Brain; 240x240 px
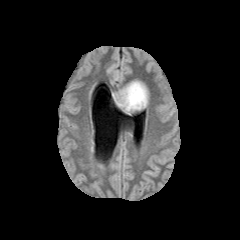
FLAIR MRI.
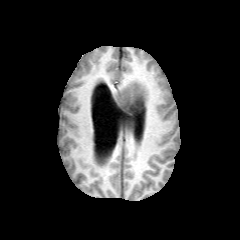
T1-weighted MR image of the same slice.
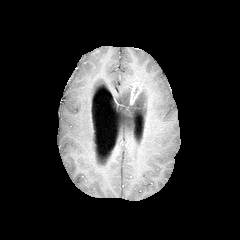
Post-contrast T1-weighted MR image.
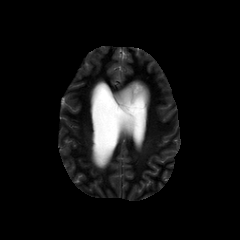
Same slice, T2-weighted MR.
{"non-enhancing_tumor_core": ["l=125, t=94, r=144, b=113"], "edema": ["l=111, t=78, r=151, b=115"], "enhancing_tumor": ["l=128, t=82, r=142, b=106"]}